Field of view 437 mm wide, 0.80 mm slice spacing; CT image
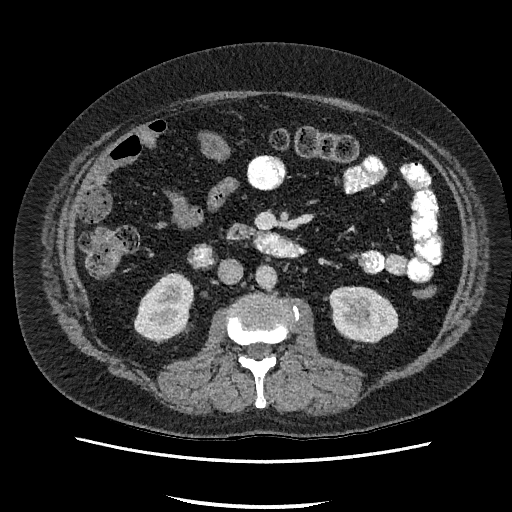 kidney:
  - <box>330,287,397,341</box>
  - <box>135,275,192,339</box>